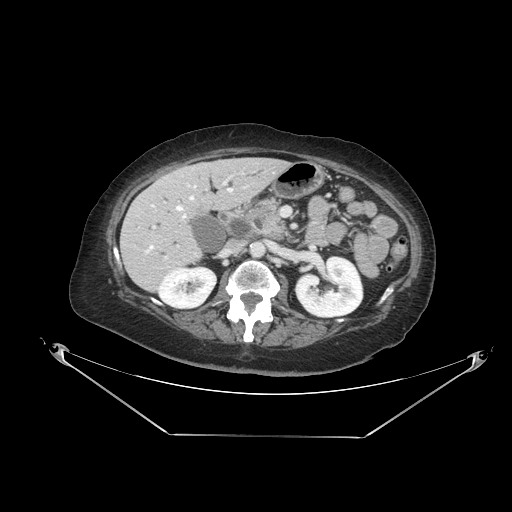 CT slice; Abdomen; 512x512
The pancreatic tumor lies within <box>250,207,272,218</box>. The pancreas lies within <box>248,199,284,234</box>.